Head. Slice index 113.
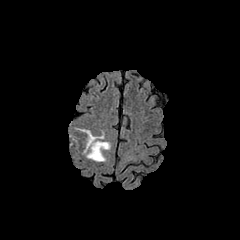
FLAIR magnetic resonance.
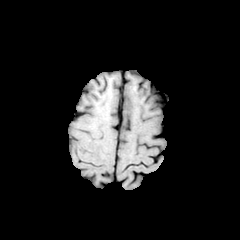
T1-weighted magnetic resonance.
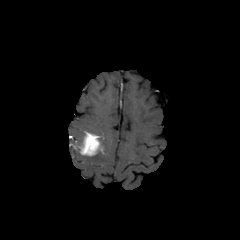
Post-contrast T1-weighted MR.
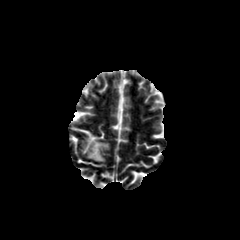
T2-weighted MR of the same slice.
Edema: box=[84, 130, 111, 162]; box=[72, 128, 90, 153].
Enhancing tumor: box=[79, 131, 102, 155].